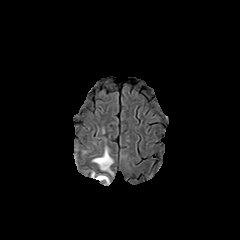
FLAIR MRI.
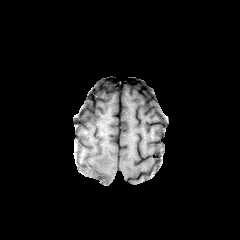
T1-weighted magnetic resonance of the same slice.
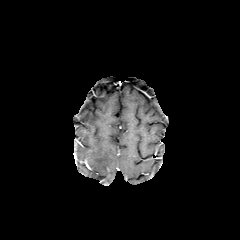
Same slice, post-contrast T1-weighted MR image.
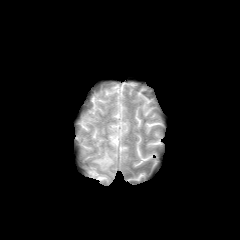
T2-weighted MR image.
240x240 px. Head.
The edema is located at 88, 148, 113, 183.